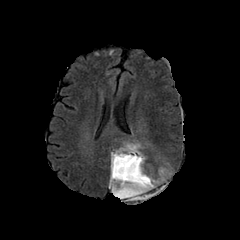
FLAIR MR.
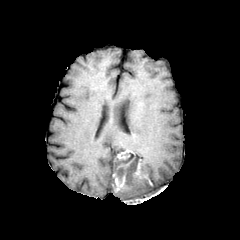
Same slice, T1-weighted MR.
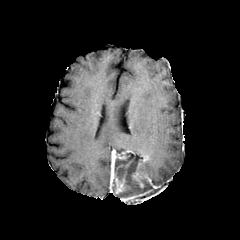
Same slice, post-contrast T1-weighted MR.
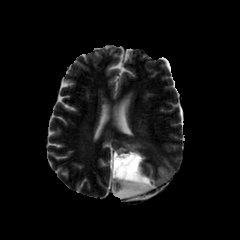
T2-weighted MRI.
Image size 240x240, Brain
2 edema regions are located at x1=139 y1=158 x2=157 y2=184, x1=115 y1=144 x2=143 y2=155. 3 enhancing tumor regions appear at x1=125 y1=192 x2=146 y2=199, x1=115 y1=181 x2=124 y2=193, x1=110 y1=151 x2=124 y2=192. 2 non-enhancing tumor core regions appear at x1=114 y1=151 x2=157 y2=201, x1=112 y1=182 x2=119 y2=193.